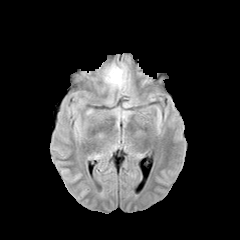
FLAIR MR image.
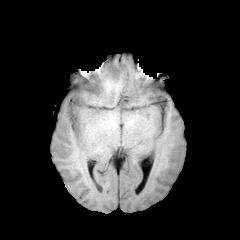
T1-weighted MRI.
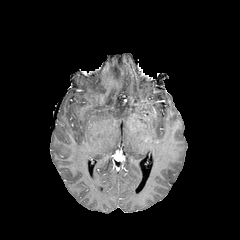
Same slice, post-contrast T1-weighted MRI.
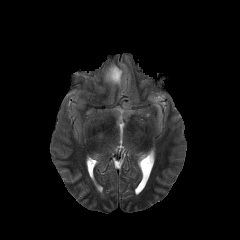
T2-weighted MRI of the same slice.
Image size 240x240. Head.
{
  "edema": [
    "101,60,130,95"
  ]
}